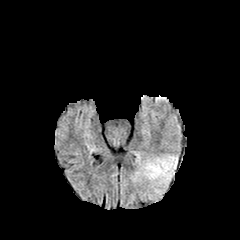
FLAIR magnetic resonance.
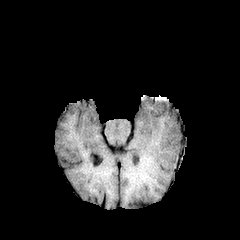
T1-weighted MR of the same slice.
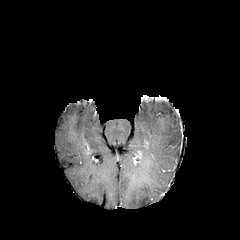
Post-contrast T1-weighted MR image.
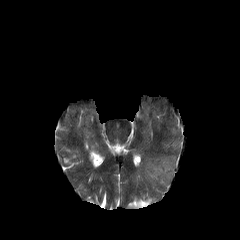
T2-weighted MR image.
Image size 240x240; Head
{
  "edema": [
    "[149,156,176,180]"
  ]
}